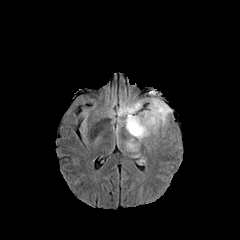
FLAIR MR.
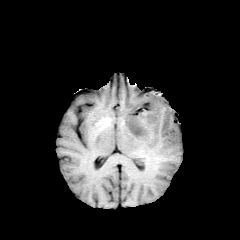
Same slice, T1-weighted magnetic resonance.
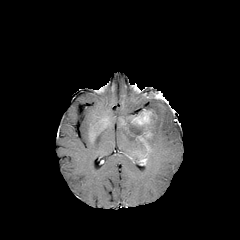
Post-contrast T1-weighted MR.
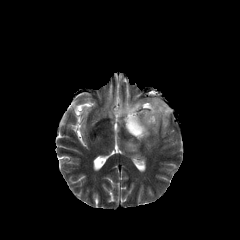
T2-weighted MRI.
The edema is at 113, 90, 172, 157. The non-enhancing tumor core is bounded by 129, 109, 155, 138. The enhancing tumor is bounded by 132, 112, 150, 124.